Liver, CT slice, Slice 426/836 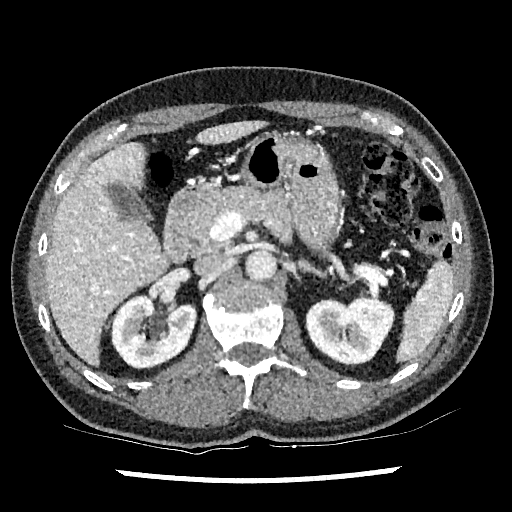
2 kidney regions appear at (113,297,194,366), (307,299,392,362). 2 liver regions are bounded by (197,120,267,144), (46,143,169,367).